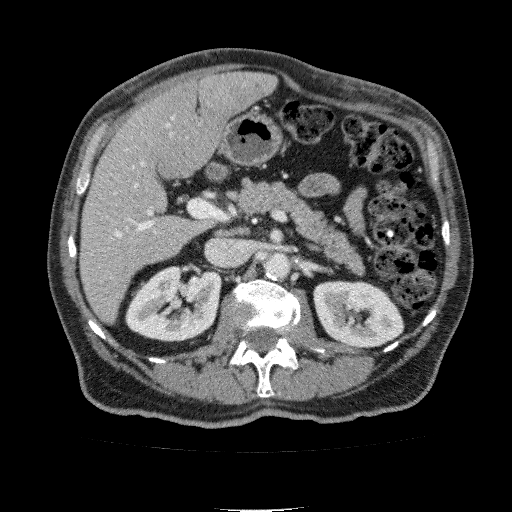
Image size 512x512, CT scan slice

Segmented structures:
• liver: [82,72,277,323]
• kidney: [314,282,402,346], [126,267,220,340]